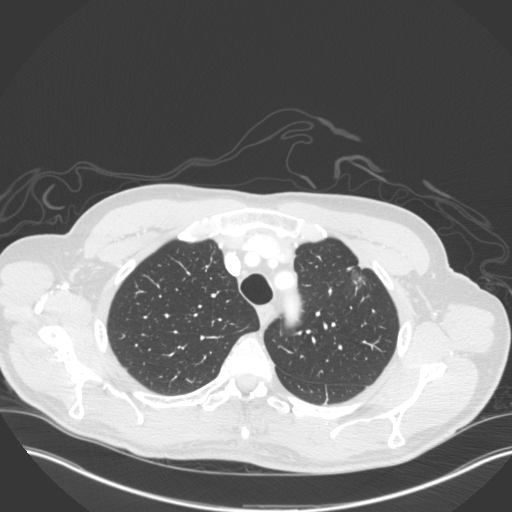 Chest, CT scan slice, Image size 512x512
lung tumor: (346,266,366,296)